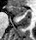 Magnetic resonance | Medial temporal lobe
Anterior hippocampus at x1=9, y1=6, x2=26, y2=16.